Image width 335 mm. Slice 75 of 455. CT image. Image size 512x512.
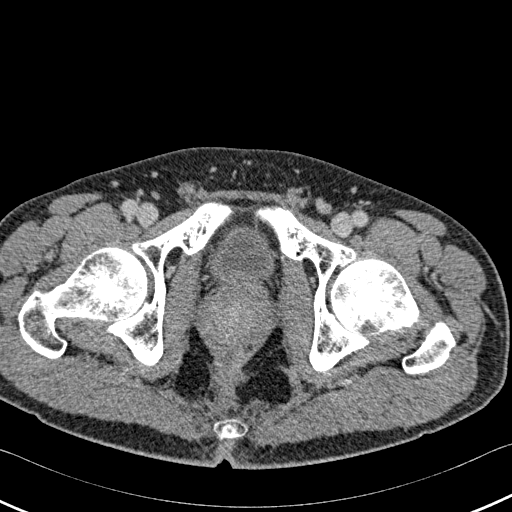 urinary bladder: [209,222,275,294] | bone: [215,419,247,438], [397,341,408,353], [258,208,418,372], [19,203,230,365], [402,323,454,373]